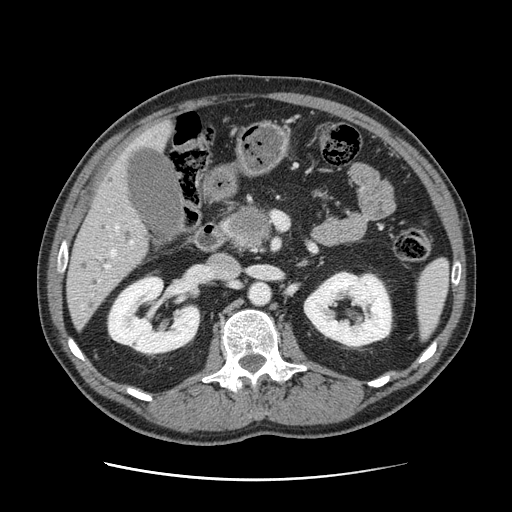 Computed tomography
<segmentation>
  <pancreas>220:207:258:248, 258:221:270:245</pancreas>
  <pancreatic_tumor>228:208:269:245</pancreatic_tumor>
</segmentation>